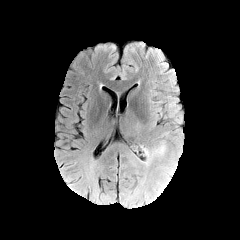
FLAIR MR image.
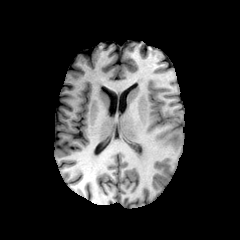
T1-weighted MR image of the same slice.
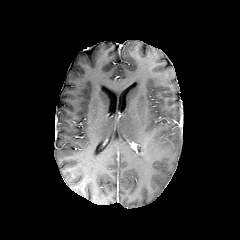
Post-contrast T1-weighted magnetic resonance of the same slice.
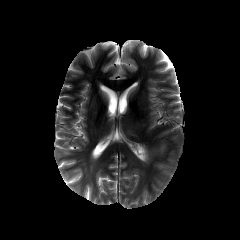
T2-weighted MRI of the same slice.
Image size 240x240
<segmentation>
  <edema>region(142, 148, 150, 165); region(153, 145, 165, 154)</edema>
</segmentation>